Slice index 79
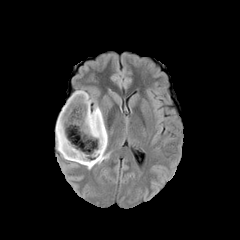
FLAIR MR image.
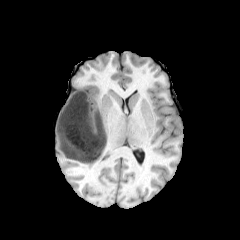
Same slice, T1-weighted MR.
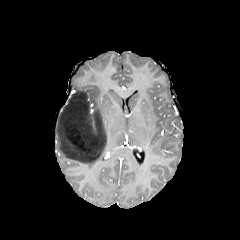
Post-contrast T1-weighted magnetic resonance.
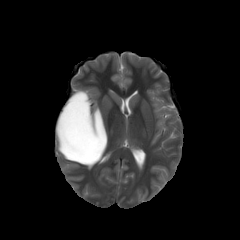
T2-weighted magnetic resonance.
non-enhancing tumor core: <box>57,91,109,162</box> | edema: <box>76,89,107,146</box>, <box>56,114,105,169</box>